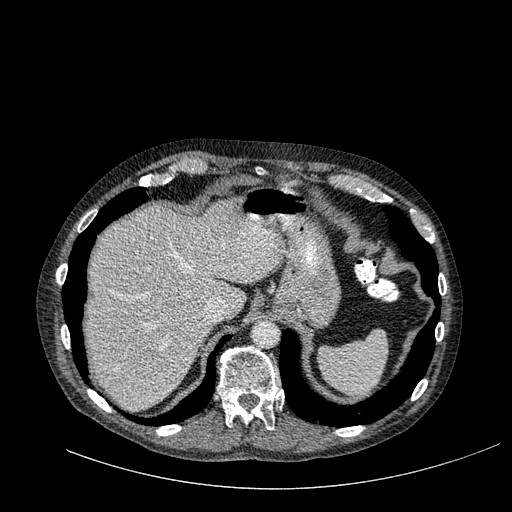
CT
Segmented structures:
• liver: x1=87, y1=200, x2=283, y2=409